CT scan slice; Image size 512x512; Image width 385 mm
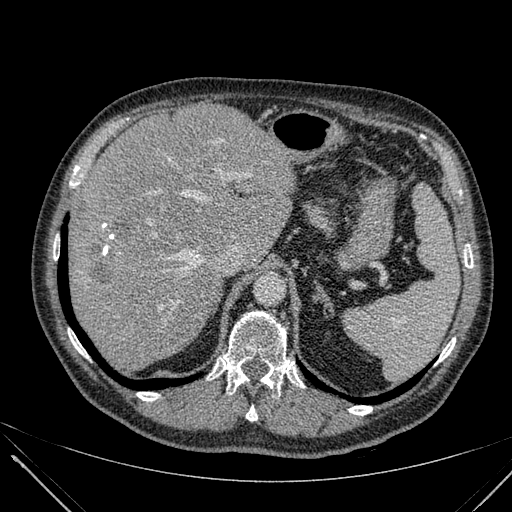
hepatic_lesion:
  - 92,260,110,281
  - 92,243,102,258
  - 77,200,84,219
  - 115,213,137,238
liver:
  - 69,105,295,370